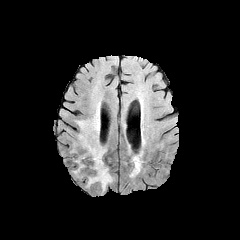
FLAIR MR image.
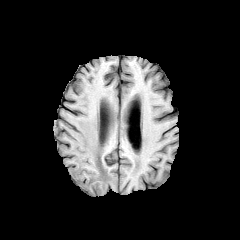
Same slice, T1-weighted magnetic resonance.
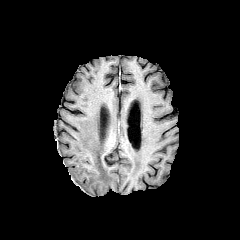
Same slice, post-contrast T1-weighted MRI.
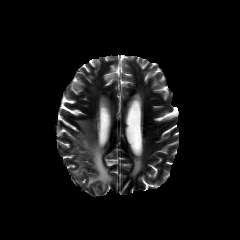
Same slice, T2-weighted MRI.
Head
Edema at [x1=131, y1=154, x2=141, y2=175], [x1=74, y1=116, x2=113, y2=191], [x1=75, y1=155, x2=84, y2=173].